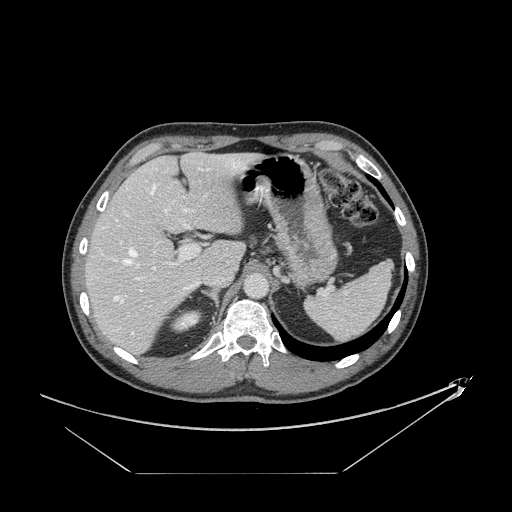 Abdomen. CT.

Pancreas = box(249, 236, 255, 244); box(266, 242, 273, 250).